FLAIR MRI.
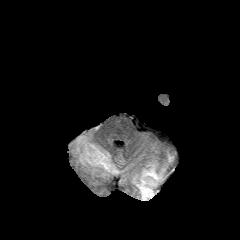
T1-weighted MR.
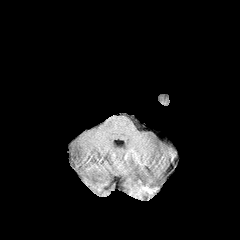
Post-contrast T1-weighted MR.
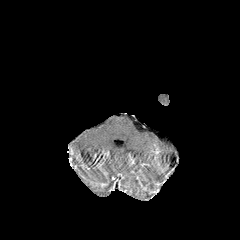
T2-weighted MR image.
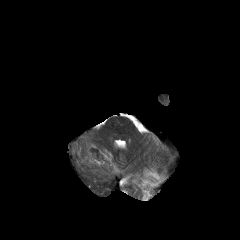
edema: [137,162,167,200]